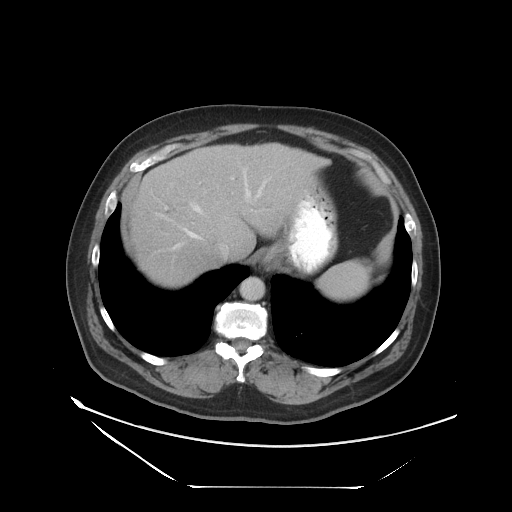
CT scan slice, Abdomen
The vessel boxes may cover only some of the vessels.
Hepatic vessel at left=176, top=240, right=186, bottom=244; left=194, top=207, right=206, bottom=215; left=230, top=177, right=233, bottom=179; left=256, top=186, right=262, bottom=196; left=244, top=169, right=251, bottom=200; left=191, top=222, right=194, bottom=225; left=167, top=216, right=201, bottom=239.